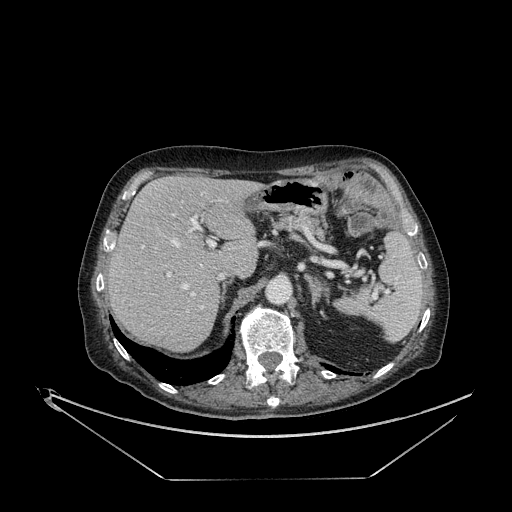

CT
The liver lies within region(109, 176, 262, 350).